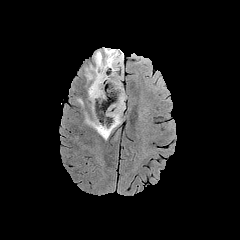
FLAIR MR.
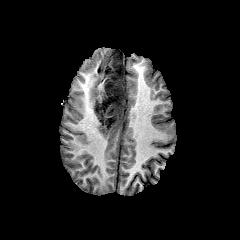
Same slice, T1-weighted magnetic resonance.
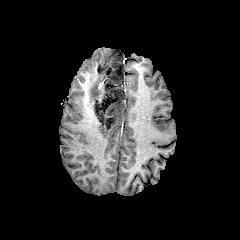
Post-contrast T1-weighted MR image.
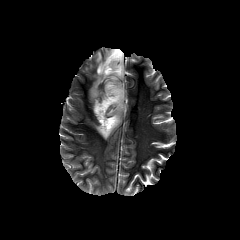
T2-weighted MR.
Image size 240x240
- non-enhancing tumor core: {"x1": 94, "y1": 51, "x2": 125, "y2": 128}
- edema: {"x1": 92, "y1": 48, "x2": 117, "y2": 78}, {"x1": 88, "y1": 74, "x2": 111, "y2": 115}, {"x1": 92, "y1": 100, "x2": 125, "y2": 140}, {"x1": 115, "y1": 74, "x2": 124, "y2": 91}